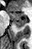 MR
Posterior hippocampus = region(15, 22, 26, 27).
Anterior hippocampus = region(8, 12, 26, 21).